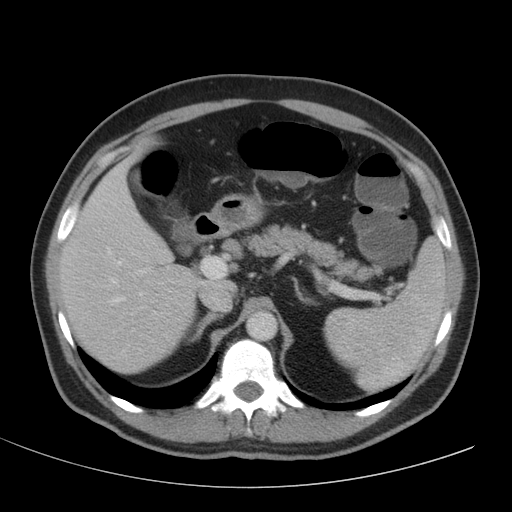 Liver | CT image
{"liver": ["56:147:235:371"]}